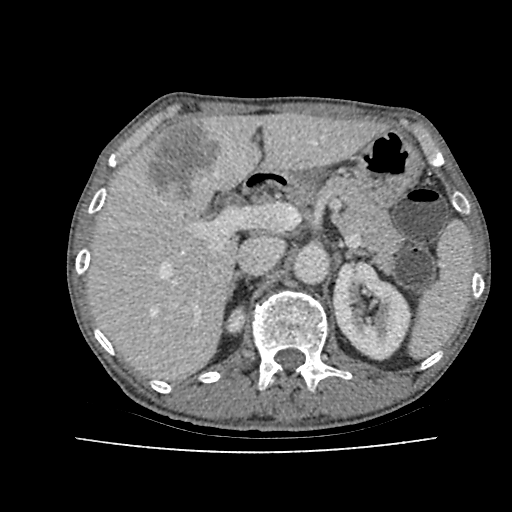

CT image | Liver
Segmented structures:
• liver: x1=89 y1=115 x2=383 y2=378
• kidney: x1=230 y1=316 x2=242 y2=329, x1=334 y1=264 x2=409 y2=358
• hepatic lesion: x1=147 y1=121 x2=220 y2=200